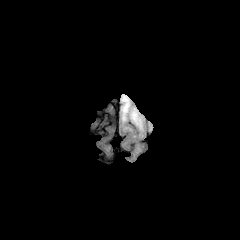
FLAIR magnetic resonance.
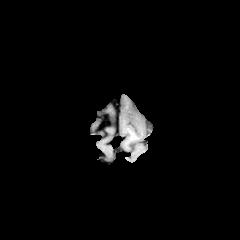
Same slice, T1-weighted magnetic resonance.
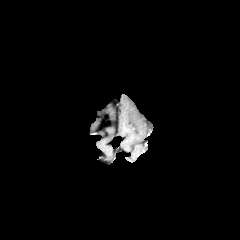
Same slice, post-contrast T1-weighted magnetic resonance.
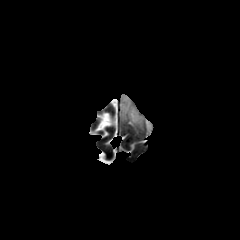
T2-weighted MR image of the same slice.
{
  "non-enhancing_tumor_core": [
    "bbox(122, 105, 129, 119)"
  ],
  "edema": [
    "bbox(120, 94, 153, 133)"
  ]
}